Brain
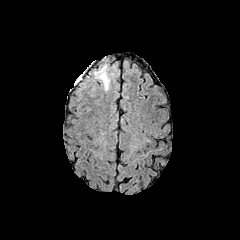
FLAIR magnetic resonance.
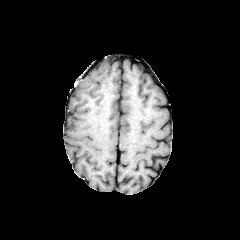
Same slice, T1-weighted MR image.
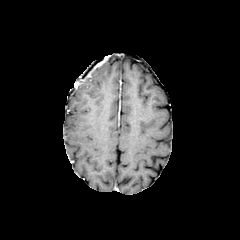
Same slice, post-contrast T1-weighted MR.
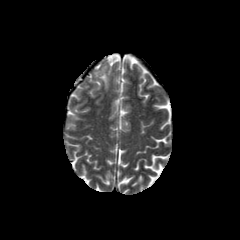
T2-weighted MR image.
Edema — bbox=[92, 60, 113, 88].